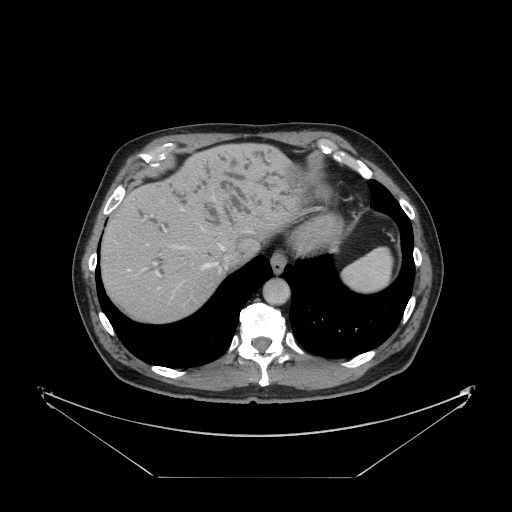 CT scan slice
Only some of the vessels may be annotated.
hepatic_vessel:
  - 216:237:226:251
  - 201:262:218:267
  - 128:269:129:270
  - 172:246:189:248
  - 177:286:178:287
  - 224:255:231:267
  - 180:209:182:210
  - 155:271:158:275
  - 153:262:156:265